Image width 427 mm. CT scan slice. 512x512 px.

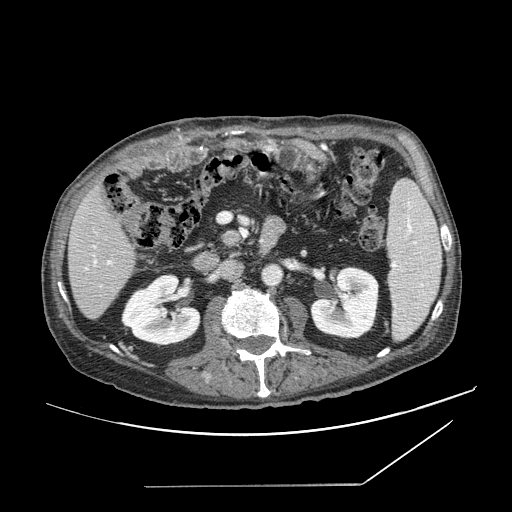
pancreas:
  - region(222, 233, 238, 245)